MR | Heart | Image size 320x320
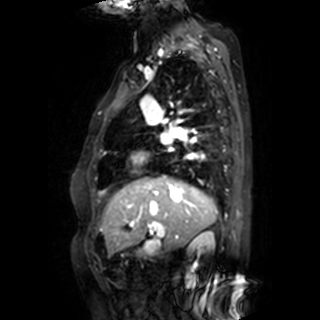

left_atrium:
  - (161,137,169,144)